Slice 120 of 155 | 240x240 px | Field of view 240 mm wide, 1.00 mm slice spacing
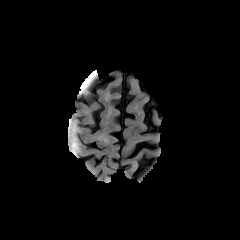
FLAIR MR image.
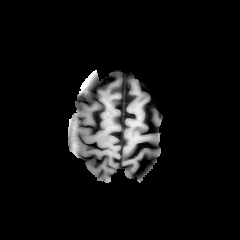
T1-weighted magnetic resonance.
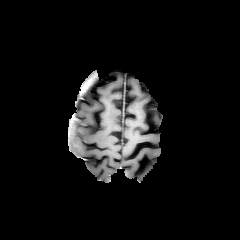
Same slice, post-contrast T1-weighted MRI.
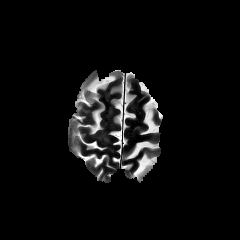
Same slice, T2-weighted magnetic resonance.
Edema = [x1=74, y1=126, x2=79, y2=149].